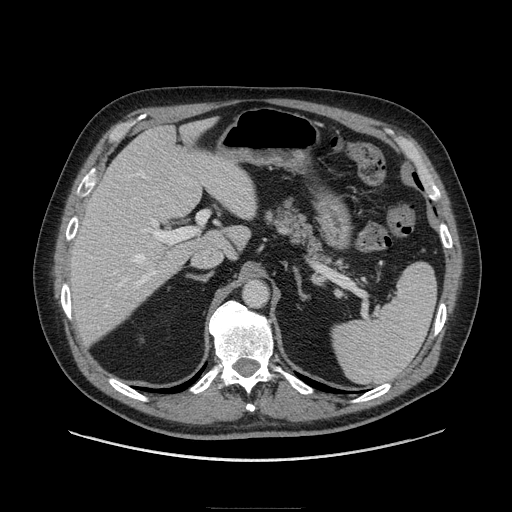

Image size 512x512 | Computed tomography
The pancreas appears at [264,199,337,265].